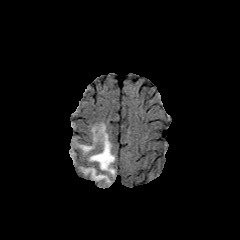
FLAIR MR image.
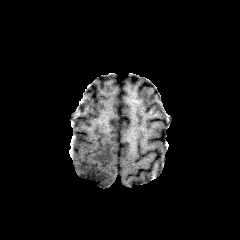
T1-weighted MR image.
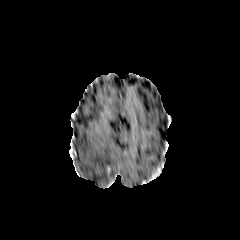
Same slice, post-contrast T1-weighted MRI.
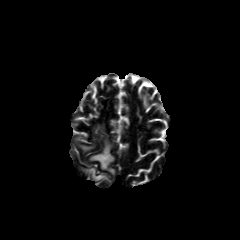
T2-weighted magnetic resonance of the same slice.
Brain
<segmentation>
  <edema>[80, 144, 93, 152], [81, 126, 115, 183]</edema>
</segmentation>